FLAIR MRI.
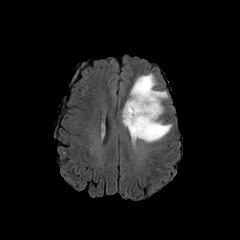
T1-weighted MR.
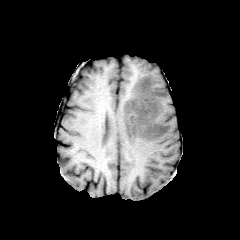
Post-contrast T1-weighted MR image.
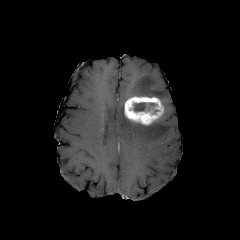
T2-weighted MR image.
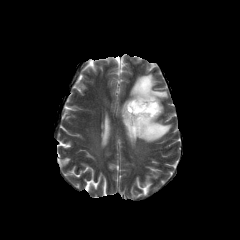
Edema at 130 73 167 101, 122 110 172 144.
Non-enhancing tumor core at 134 103 145 111.
Enhancing tumor at 123 95 164 126.